Brain; Field of view 240 mm wide, 1.00 mm slice spacing; Slice 112 of 155
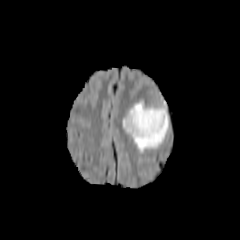
FLAIR magnetic resonance.
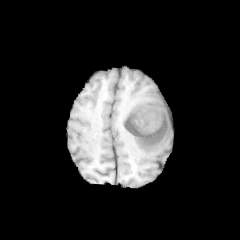
Same slice, T1-weighted MRI.
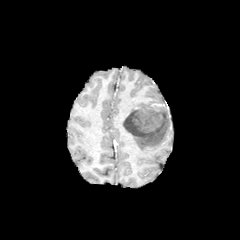
Post-contrast T1-weighted MR.
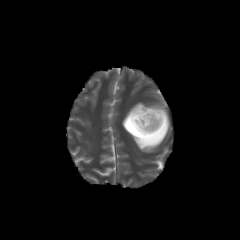
T2-weighted MRI.
The non-enhancing tumor core is located at rect(124, 105, 164, 137). The edema is at rect(122, 100, 171, 152).